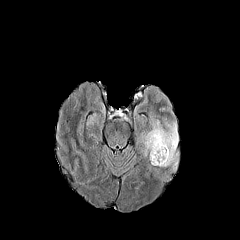
FLAIR MR image.
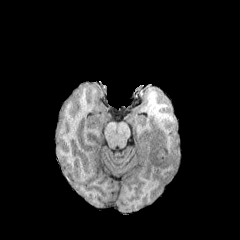
T1-weighted MR image.
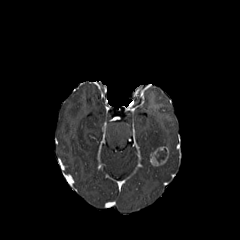
Post-contrast T1-weighted magnetic resonance.
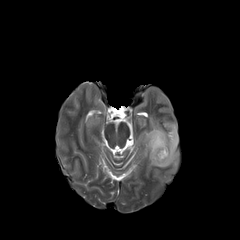
T2-weighted MR image of the same slice.
Edema at <bbox>140, 119, 178, 168</bbox>.
Enhancing tumor at <bbox>150, 146, 169, 165</bbox>.
Non-enhancing tumor core at <bbox>156, 148, 167, 163</bbox>.